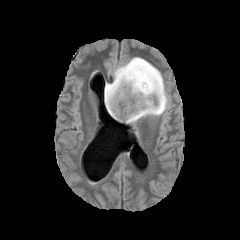
FLAIR magnetic resonance.
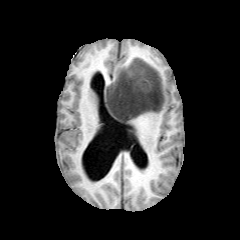
Same slice, T1-weighted MR.
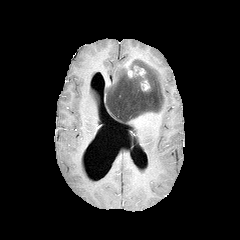
Post-contrast T1-weighted MR image.
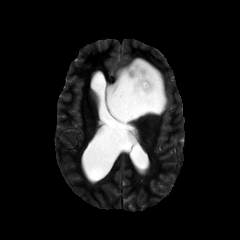
Same slice, T2-weighted magnetic resonance.
240x240.
2 enhancing tumor regions appear at 126,64,146,78; 140,78,150,91. The edema is at 105,56,170,125. The non-enhancing tumor core appears at 105,59,164,123.